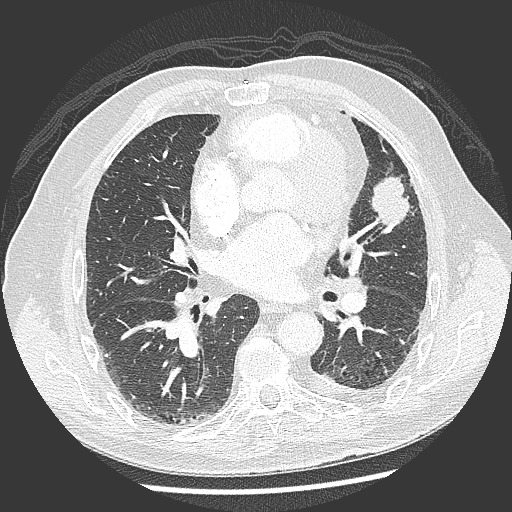
CT slice
Findings:
• lung tumor: bbox(372, 177, 408, 225)